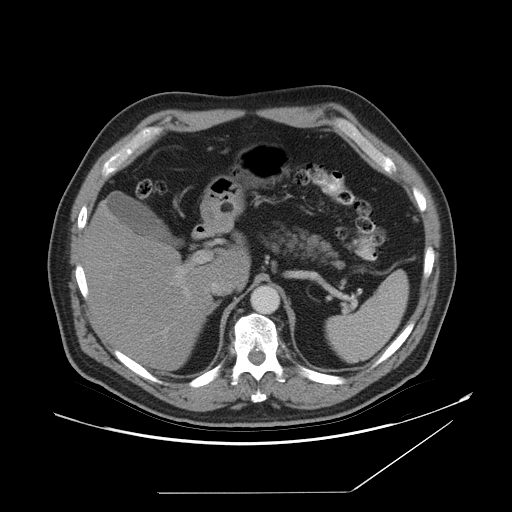

Image size 512x512. CT image. Abdomen.
Spleen: bounding box 327, 271, 407, 361.